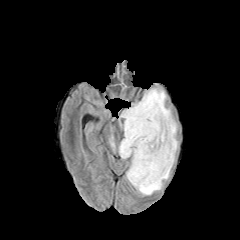
FLAIR MR image.
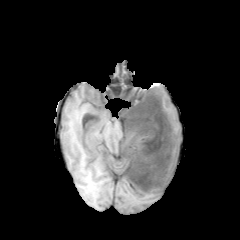
Same slice, T1-weighted MRI.
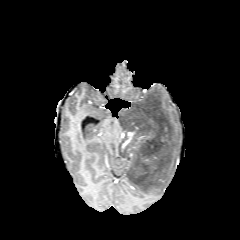
Same slice, post-contrast T1-weighted MRI.
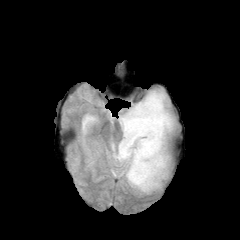
T2-weighted MR image.
Head
The non-enhancing tumor core appears at rect(119, 96, 171, 193). The enhancing tumor lies within rect(122, 130, 134, 147). 4 edema regions appear at rect(133, 88, 177, 196); rect(120, 156, 131, 171); rect(111, 143, 120, 153); rect(118, 108, 129, 136).